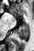
34x51 | MR
The posterior hippocampus appears at (x1=16, y1=26, x2=28, y2=40).